Field of view 344 mm wide, 1.00 mm slice spacing. CT.
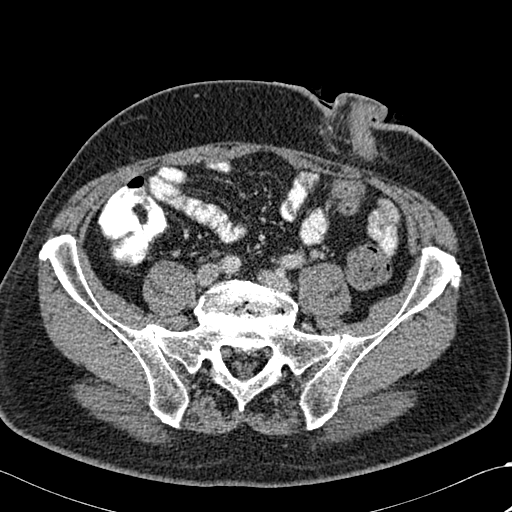
The bone lies within x1=39 y1=234 x2=460 y2=429.